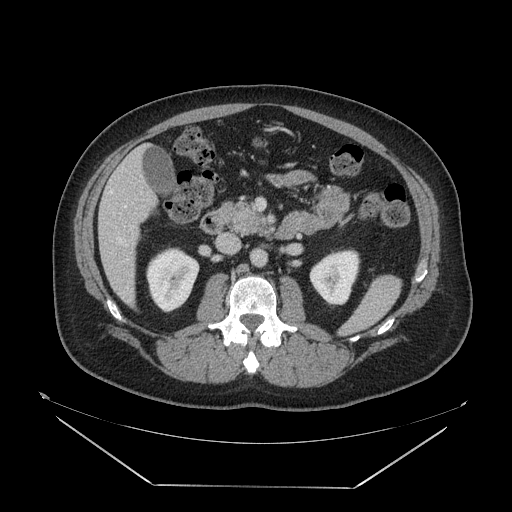 CT scan slice; Abdomen

Pancreatic tumor: 245, 217, 266, 232.
Pancreas: 222, 202, 263, 233.